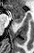

MR
Posterior hippocampus at <bbox>13, 20, 22, 22</bbox>.
Anterior hippocampus at <bbox>7, 5, 24, 20</bbox>.